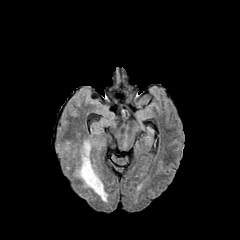
FLAIR magnetic resonance.
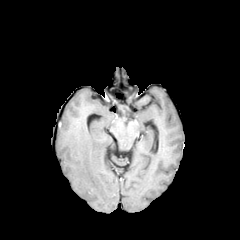
T1-weighted magnetic resonance.
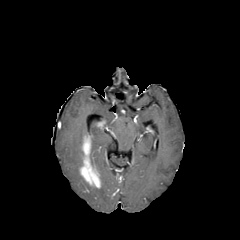
Post-contrast T1-weighted MR.
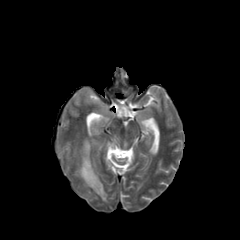
T2-weighted MRI.
Head; 240x240
Segmented structures:
- edema: x1=76, y1=148, x2=108, y2=202; x1=90, y1=125, x2=101, y2=137
- enhancing tumor: x1=80, y1=135, x2=100, y2=187